Brain, Slice 105/155
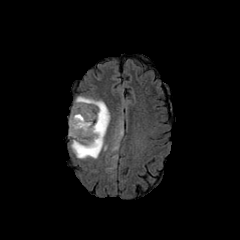
FLAIR MR image.
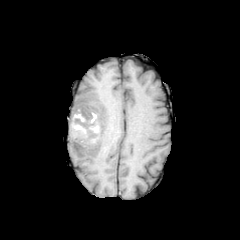
Same slice, T1-weighted MRI.
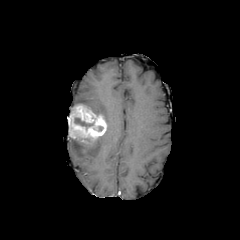
Post-contrast T1-weighted magnetic resonance.
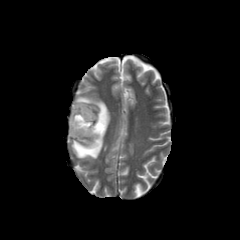
T2-weighted MRI.
<segmentation>
  <non-enhancing_tumor_core>[75,117,94,126], [88,105,98,120]</non-enhancing_tumor_core>
  <edema>[75,96,110,126], [71,131,106,159]</edema>
  <enhancing_tumor>[68,104,107,143]</enhancing_tumor>
</segmentation>